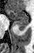
MRI. Medial temporal lobe.
posterior hippocampus: box(17, 24, 28, 31) | anterior hippocampus: box(7, 10, 28, 23)